Field of view 400x400 mm | CT image

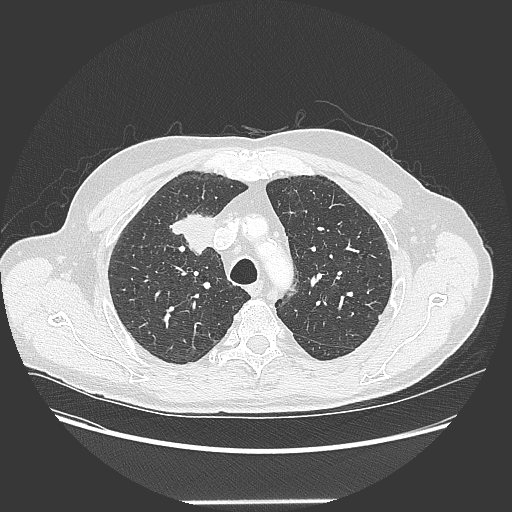
The lung tumor is bounded by 172,212,215,255.